FLAIR MR.
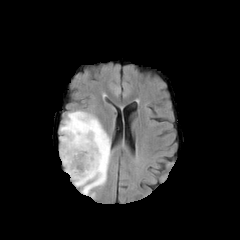
T1-weighted MR image.
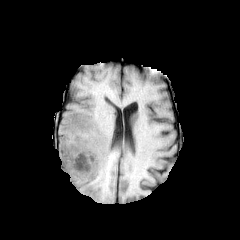
Post-contrast T1-weighted MR.
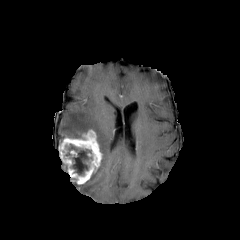
T2-weighted magnetic resonance.
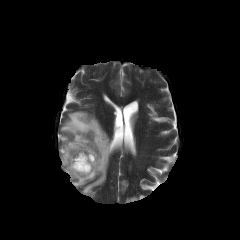
Brain
<segmentation>
  <enhancing_tumor>rect(59, 130, 103, 184)</enhancing_tumor>
  <non-enhancing_tumor_core>rect(73, 150, 87, 174)</non-enhancing_tumor_core>
  <edema>rect(60, 111, 110, 197)</edema>
</segmentation>